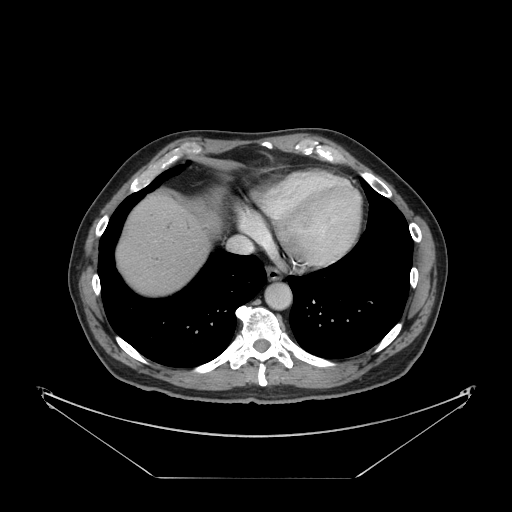
CT; Liver

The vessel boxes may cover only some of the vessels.
Hepatic vessel — bbox=[241, 226, 254, 236]; bbox=[230, 237, 252, 252].